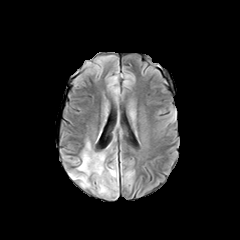
FLAIR MR.
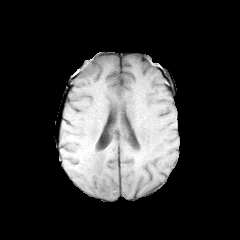
T1-weighted magnetic resonance of the same slice.
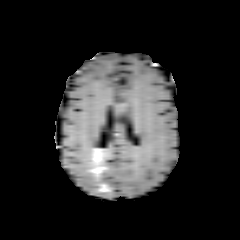
Post-contrast T1-weighted MR image of the same slice.
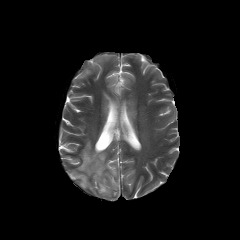
T2-weighted MR.
Enhancing tumor: 94, 159, 101, 176.
Edema: 71, 173, 87, 187; 79, 153, 93, 173; 105, 165, 116, 176.
Non-enhancing tumor core: 88, 150, 101, 172.